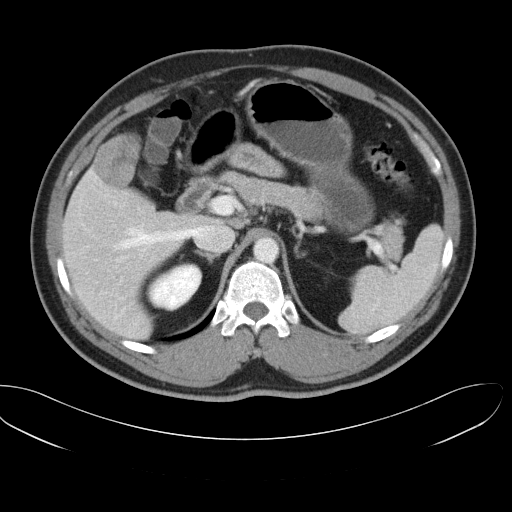 CT slice. Liver.

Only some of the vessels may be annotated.
Hepatic vessel = box(115, 308, 124, 318); box(139, 248, 144, 257); box(79, 214, 80, 215); box(89, 171, 95, 180); box(119, 298, 123, 298); box(100, 292, 104, 293); box(79, 291, 80, 294); box(115, 256, 127, 266); box(96, 282, 97, 283); box(115, 225, 193, 248).
Liver tumor = box(94, 132, 141, 190).